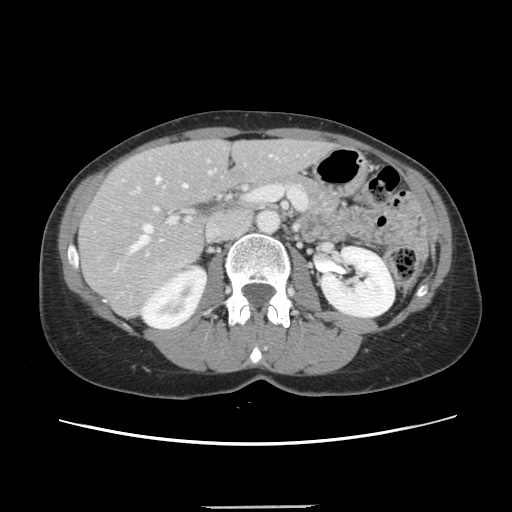
512x512; CT
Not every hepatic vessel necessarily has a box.
10 hepatic vessel regions are located at box=[186, 218, 189, 219]; box=[130, 224, 151, 251]; box=[154, 207, 157, 210]; box=[156, 177, 159, 182]; box=[183, 185, 185, 186]; box=[133, 187, 139, 192]; box=[168, 217, 175, 223]; box=[208, 169, 214, 173]; box=[146, 252, 147, 254]; box=[269, 155, 272, 156].